Head
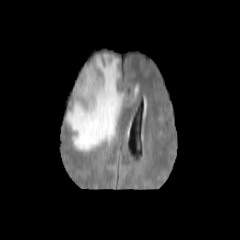
FLAIR MR image.
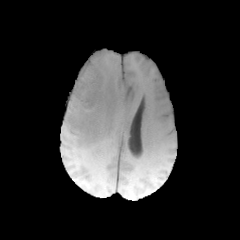
Same slice, T1-weighted magnetic resonance.
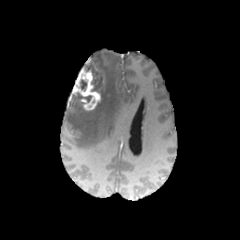
Post-contrast T1-weighted MRI of the same slice.
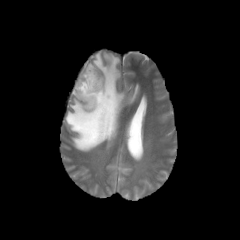
Same slice, T2-weighted MR image.
Non-enhancing tumor core = left=80, top=79, right=86, bottom=90; left=76, top=94, right=92, bottom=106; left=85, top=56, right=107, bottom=98.
Enhancing tumor = left=72, top=58, right=101, bottom=109.
Edema = left=130, top=84, right=138, bottom=101; left=65, top=52, right=126, bottom=152.